Liver; CT

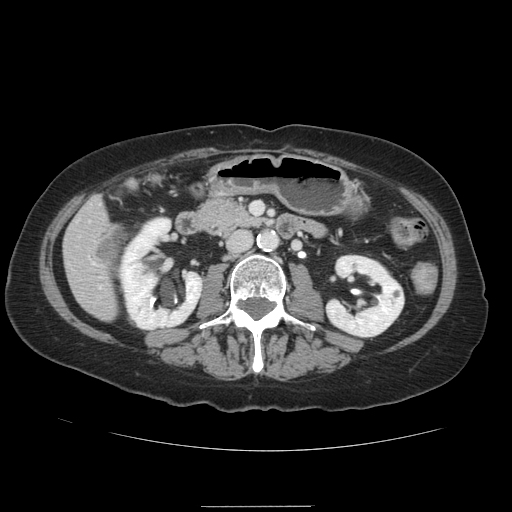
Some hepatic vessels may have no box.
Liver tumor at rect(98, 225, 123, 277).
Hepatic vessel at rect(98, 286, 100, 288).